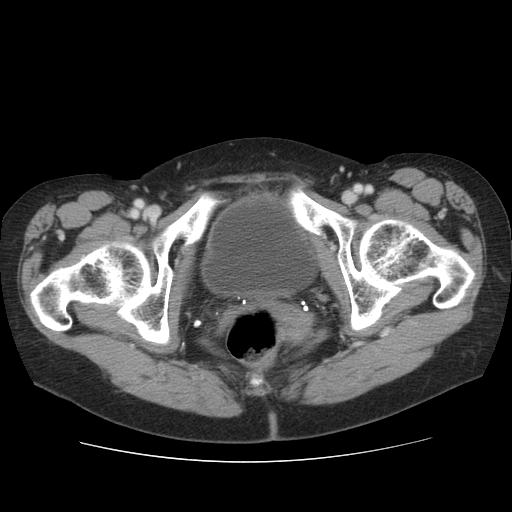
Computed tomography

Bone = x1=285 y1=188 x2=476 y2=333, x1=29 y1=193 x2=225 y2=347.